240x240 px
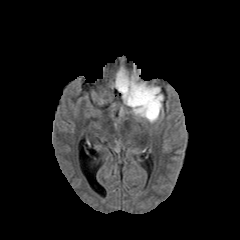
FLAIR MR image.
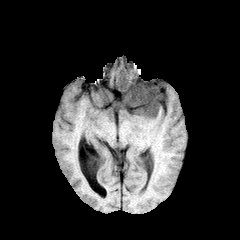
T1-weighted MR.
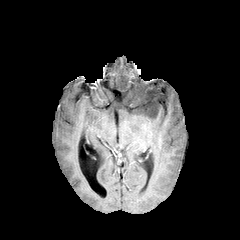
Post-contrast T1-weighted MR image.
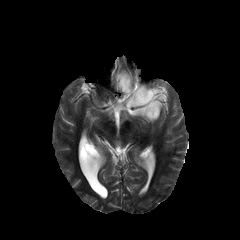
T2-weighted MRI of the same slice.
The non-enhancing tumor core is at x1=130 y1=88 x2=155 y2=115. The edema is located at x1=112 y1=66 x2=165 y2=123.